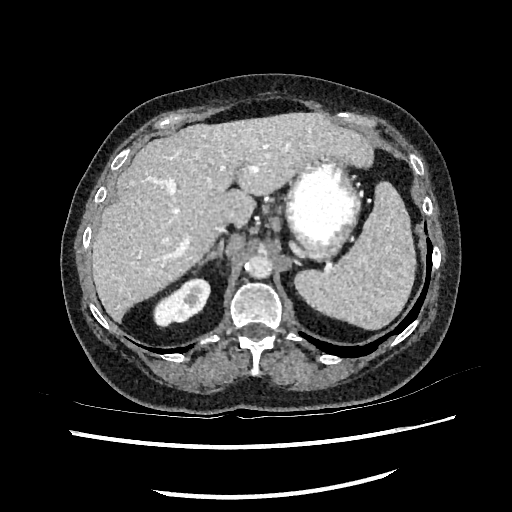 Abdomen, CT slice
The liver is bounded by bbox(92, 114, 372, 321). The kidney appears at bbox(155, 279, 209, 324).